FLAIR MRI.
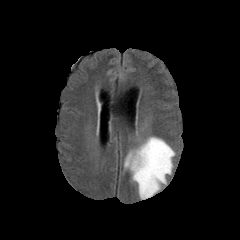
T1-weighted MR image.
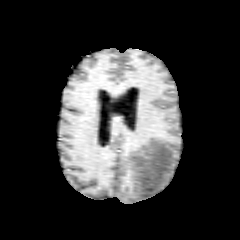
Post-contrast T1-weighted magnetic resonance.
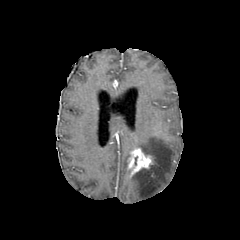
T2-weighted MRI.
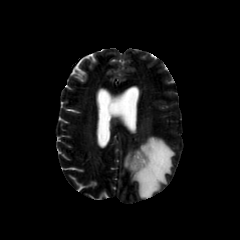
Brain, Image size 240x240
Segmented structures:
• edema: x1=124, y1=154, x2=130, y2=168; x1=131, y1=136, x2=175, y2=199
• enhancing tumor: x1=128, y1=148, x2=153, y2=177